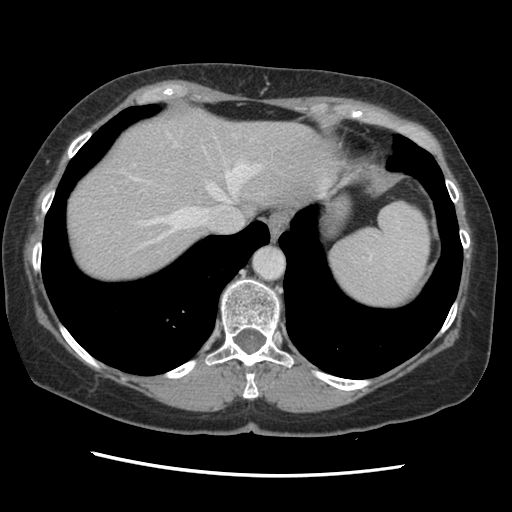

CT slice, 512x512 px, Abdomen
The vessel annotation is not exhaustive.
hepatic_vessel:
  - x1=226 y1=162 x2=260 y2=195
  - x1=207 y1=183 x2=229 y2=201
  - x1=173 y1=140 x2=177 y2=146
  - x1=134 y1=207 x2=205 y2=249
  - x1=167 y1=132 x2=169 y2=135